Slice index 125
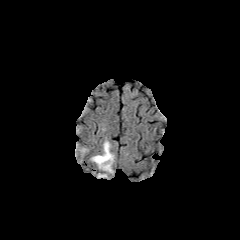
FLAIR MRI.
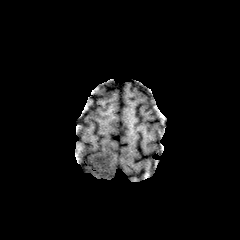
T1-weighted MRI of the same slice.
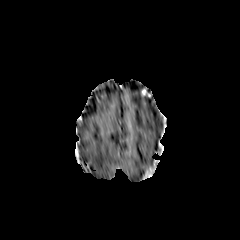
Post-contrast T1-weighted MRI.
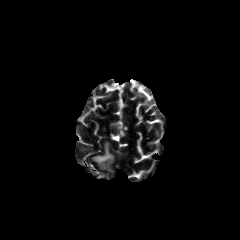
Same slice, T2-weighted MRI.
Edema = bbox(92, 141, 114, 172).